MR, Hippocampus
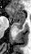

posterior_hippocampus:
  - <bbox>16, 24, 23, 29</bbox>
anterior_hippocampus:
  - <bbox>9, 7, 24, 23</bbox>